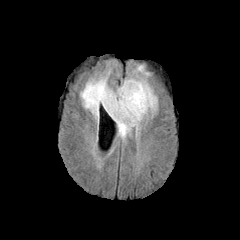
FLAIR MR.
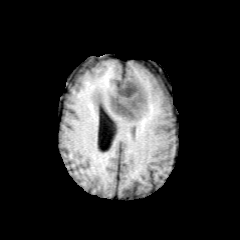
Same slice, T1-weighted MR image.
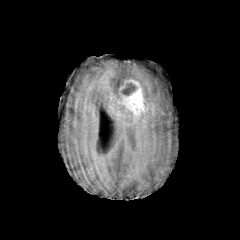
Post-contrast T1-weighted MR.
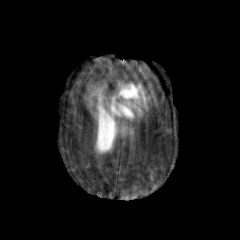
T2-weighted MR.
Edema at x1=80, y1=65, x2=157, y2=140.
Enhancing tumor at x1=110, y1=80, x2=146, y2=119.
Non-enhancing tumor core at x1=121, y1=83, x2=136, y2=96.